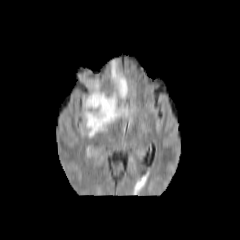
FLAIR MR.
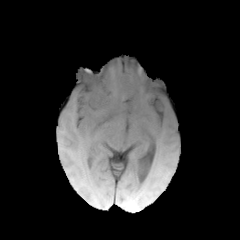
T1-weighted magnetic resonance of the same slice.
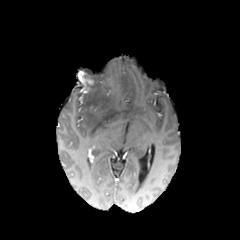
Same slice, post-contrast T1-weighted MR image.
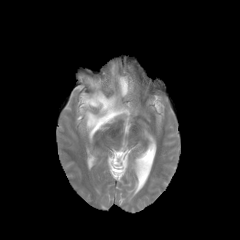
Same slice, T2-weighted MR.
Enhancing tumor at x1=78 y1=72 x2=93 y2=93.
Edema at x1=79 y1=62 x2=135 y2=138.
Non-enhancing tumor core at x1=77 y1=70 x2=114 y2=112.